FLAIR MRI.
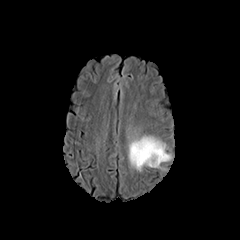
T1-weighted MR image.
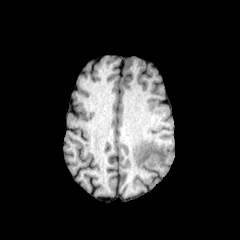
Post-contrast T1-weighted MRI.
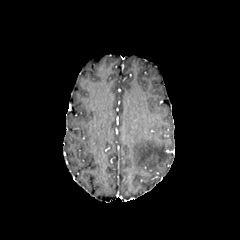
T2-weighted MR.
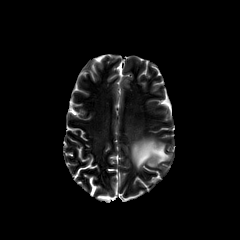
edema: region(129, 136, 171, 168)